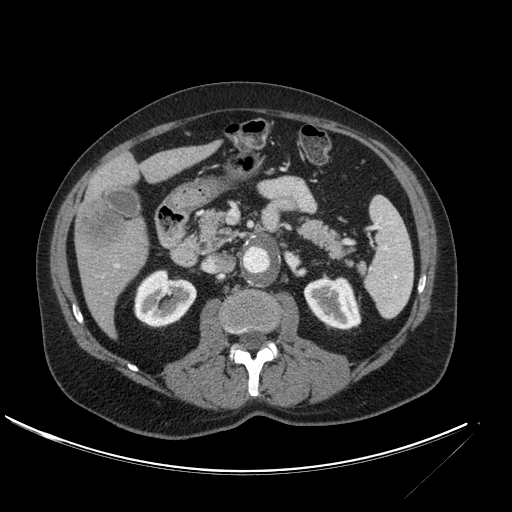
Abdomen. Computed tomography. Liver at box=[75, 218, 148, 337]; box=[81, 139, 222, 204].
Kidney at box=[304, 278, 359, 328]; box=[135, 271, 195, 325].
Hepatic lesion at box=[75, 189, 129, 250].